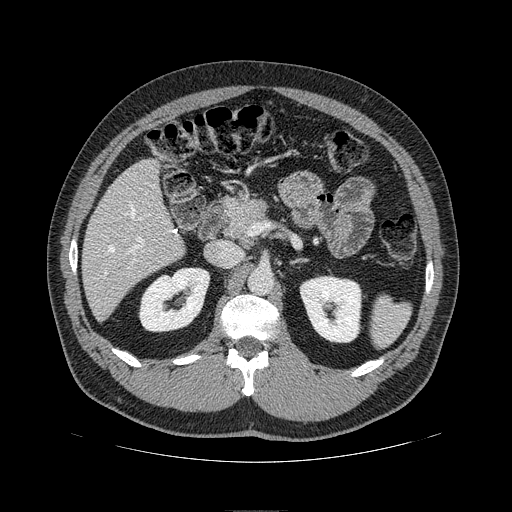

512x512 px, CT slice
Segmented structures:
* pancreas: (225, 200, 265, 240)